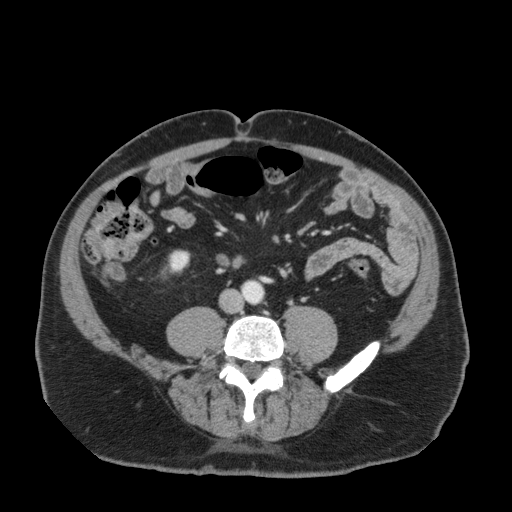

CT image, 512x512 px, Abdomen

{
  "kidney": [
    "left=171, top=252, right=187, bottom=269"
  ]
}